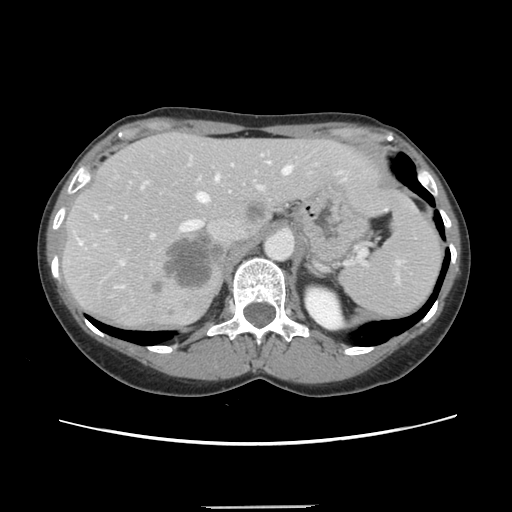
CT slice; Liver
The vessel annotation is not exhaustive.
hepatic_vessel:
  - x1=94, y1=214, x2=96, y2=216
  - x1=140, y1=182, x2=146, y2=188
  - x1=150, y1=234, x2=153, y2=237
  - x1=116, y1=286, x2=122, y2=287
  - x1=119, y1=261, x2=123, y2=264
  - x1=77, y1=238, x2=81, y2=244
  - x1=261, y1=154, x2=262, y2=155
  - x1=180, y1=220, x2=201, y2=231
  - x1=197, y1=192, x2=208, y2=201
  - x1=257, y1=185, x2=261, y2=188
  - x1=266, y1=161, x2=270, y2=163
  - x1=282, y1=166, x2=291, y2=173
  - x1=215, y1=176, x2=218, y2=179
liver_tumor:
  - x1=164, y1=235, x2=218, y2=288
  - x1=246, y1=202, x2=265, y2=221